Head | Image width 240 mm
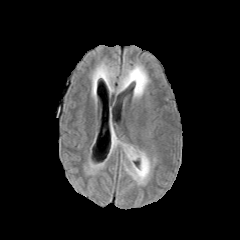
FLAIR MRI.
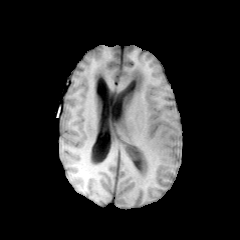
T1-weighted MR image.
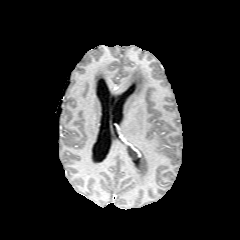
Same slice, post-contrast T1-weighted MRI.
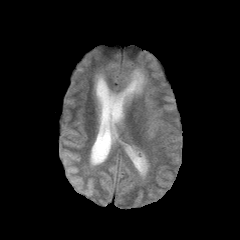
T2-weighted MRI.
2 edema regions are bounded by rect(117, 64, 149, 98); rect(110, 130, 150, 183). The non-enhancing tumor core is at rect(123, 143, 147, 175).